Image width 240 mm | Brain | 240x240
FLAIR magnetic resonance.
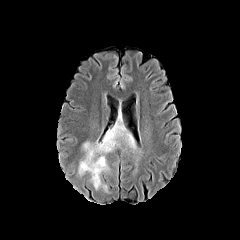
T1-weighted magnetic resonance.
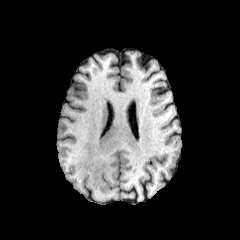
Post-contrast T1-weighted MR.
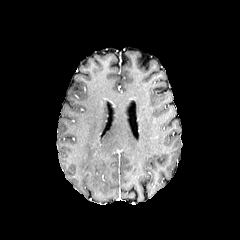
T2-weighted magnetic resonance.
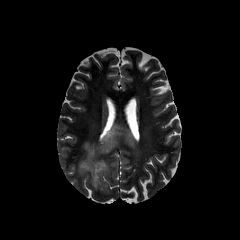
2 edema regions are bounded by rect(126, 133, 135, 148); rect(79, 121, 125, 188).